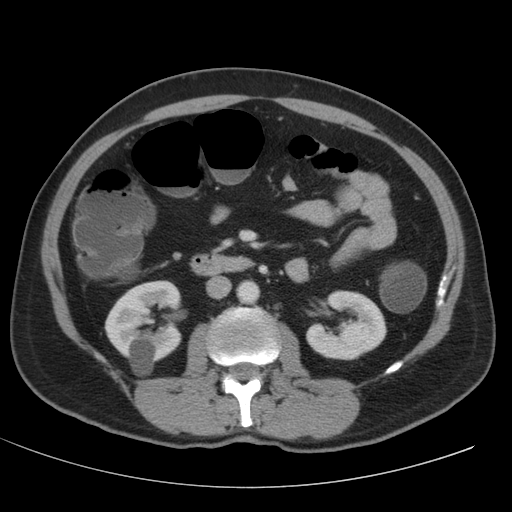
CT slice
- kidney: [x1=105, y1=281, x2=180, y2=361], [x1=306, y1=291, x2=385, y2=359]